Slice index 67; Brain
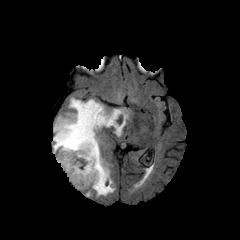
FLAIR MRI.
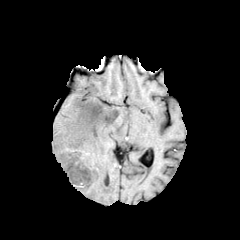
Same slice, T1-weighted MR.
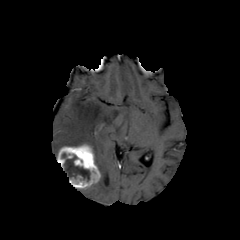
Same slice, post-contrast T1-weighted MRI.
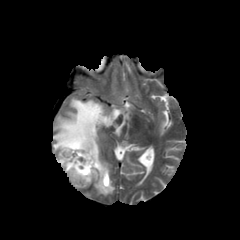
T2-weighted magnetic resonance.
The edema lies within bbox=[53, 97, 128, 196]. The enhancing tumor lies within bbox=[56, 144, 101, 189]. The non-enhancing tumor core appears at bbox=[64, 156, 90, 180].